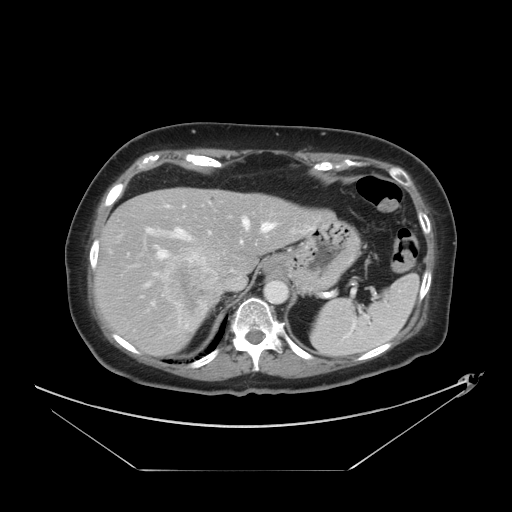
Liver, CT image
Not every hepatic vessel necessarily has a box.
Segmented structures:
• liver tumor: <bbox>160, 252, 220, 334</bbox>
• hepatic vessel: <bbox>151, 302, 154, 304</bbox>, <bbox>208, 231, 210, 233</bbox>, <bbox>155, 246, 168, 258</bbox>, <bbox>183, 205, 184, 207</bbox>, <bbox>242, 216, 249, 229</bbox>, <bbox>167, 206, 169, 207</bbox>, <bbox>145, 228, 191, 240</bbox>, <bbox>261, 222, 275, 233</bbox>, <bbox>240, 240, 242, 243</bbox>, <bbox>154, 272, 157, 275</bbox>, <bbox>145, 283, 150, 286</bbox>